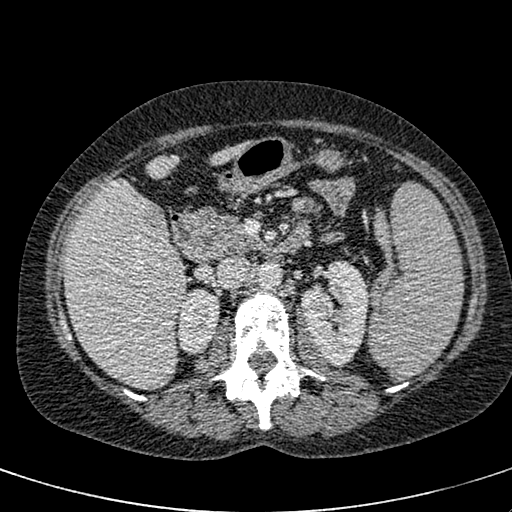
CT image, Abdomen
The hepatic lesion lies within bbox(140, 201, 166, 232). 2 kidney regions are located at bbox(178, 289, 219, 348); bbox(301, 261, 367, 365). 3 liver regions appear at bbox(147, 156, 174, 177); bbox(66, 180, 185, 387); bbox(210, 142, 251, 164).